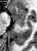

MRI slice, Hippocampus

{
  "posterior_hippocampus": [
    "17 23 24 28"
  ],
  "anterior_hippocampus": [
    "9 6 26 22"
  ]
}